FLAIR MR.
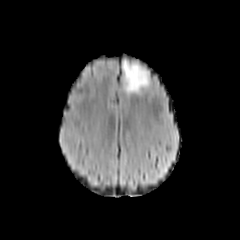
T1-weighted MR image.
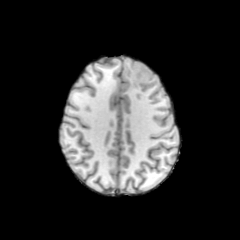
Post-contrast T1-weighted MRI.
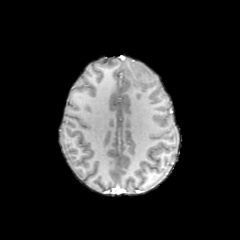
T2-weighted magnetic resonance.
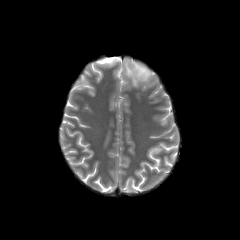
non-enhancing_tumor_core:
  - bbox(130, 64, 153, 87)
edema:
  - bbox(122, 60, 143, 92)